Image width 446 mm. Computed tomography. 512x512 px.

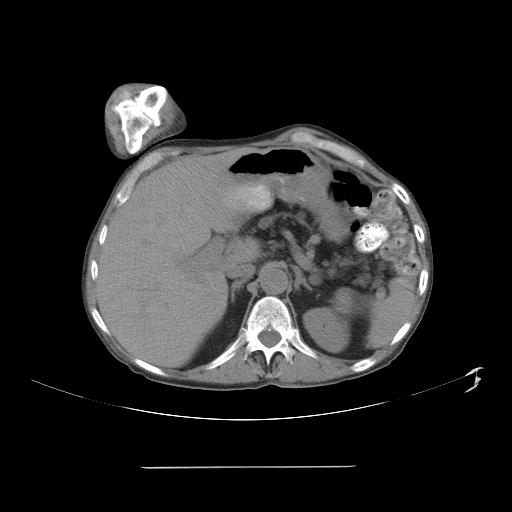 spleen: 368, 278, 414, 346